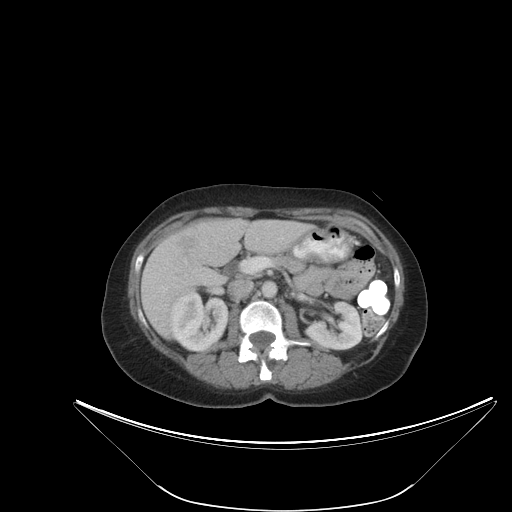 Liver; CT

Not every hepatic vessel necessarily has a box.
<segmentation>
  <liver_tumor><bbox>178, 233, 200, 251</bbox></liver_tumor>
</segmentation>